Computed tomography; Liver; Slice 19/35

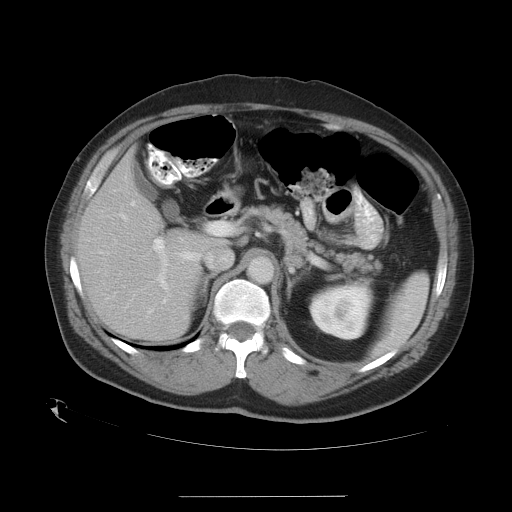 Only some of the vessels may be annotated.
<segmentation>
  <hepatic_vessel>left=105, top=296, right=108, bottom=298; left=124, top=217, right=127, bottom=220; left=122, top=285, right=124, bottom=287; left=200, top=254, right=200, bottom=257; left=160, top=284, right=161, bottom=286; left=153, top=239, right=174, bottom=289; left=193, top=260, right=197, bottom=262; left=160, top=240, right=162, bottom=241; left=131, top=200, right=134, bottom=205; left=114, top=291, right=116, bottom=293</hepatic_vessel>
</segmentation>